Slice index 33. CT image. Image size 512x512.
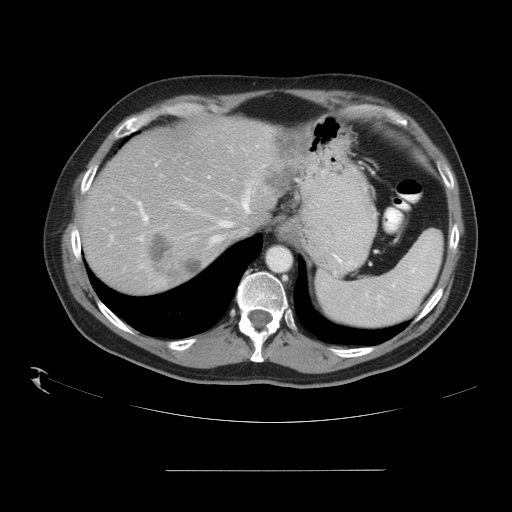

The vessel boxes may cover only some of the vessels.
{"liver_tumor": ["265,131,306,196", "184,259,202,278", "148,234,171,274", "169,272,179,278"], "hepatic_vessel": ["138,201,147,221", "242,191,249,212", "221,221,232,226"]}